512x512, Field of view 438x438 mm, CT scan slice

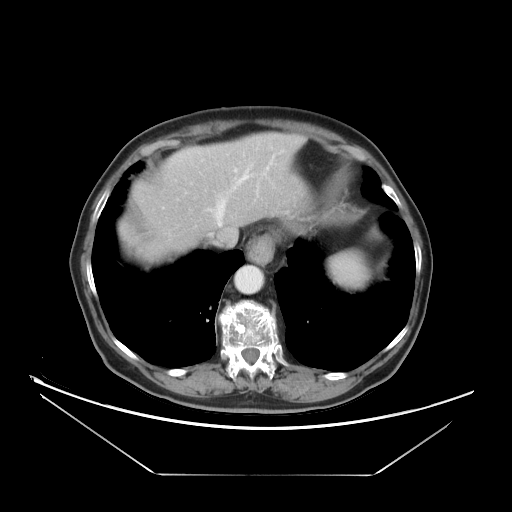 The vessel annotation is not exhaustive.
hepatic_vessel:
  - l=215, t=199, r=224, b=224
  - l=243, t=176, r=246, b=178